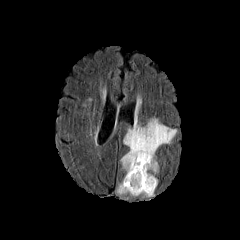
FLAIR MRI.
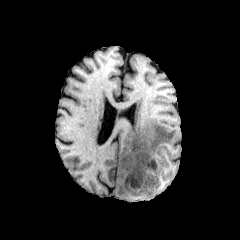
Same slice, T1-weighted magnetic resonance.
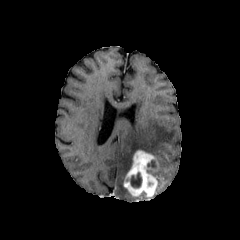
Same slice, post-contrast T1-weighted MRI.
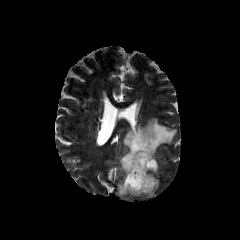
T2-weighted MR image.
{
  "edema": [
    "bbox(115, 179, 129, 195)",
    "bbox(121, 117, 176, 173)"
  ],
  "non-enhancing_tumor_core": [
    "bbox(130, 173, 141, 188)",
    "bbox(147, 159, 158, 171)"
  ],
  "enhancing_tumor": [
    "bbox(123, 150, 158, 197)"
  ]
}